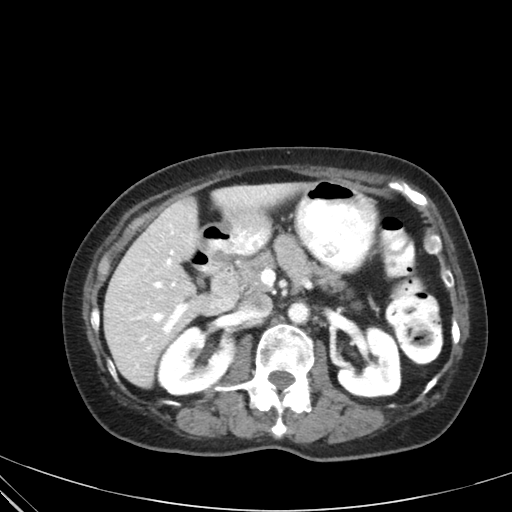 Computed tomography; Image size 512x512

2 pancreas regions appear at bbox=[306, 263, 345, 292]; bbox=[235, 248, 278, 294].